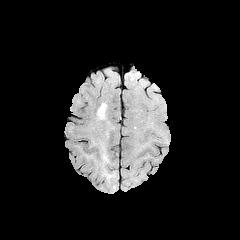
FLAIR MR.
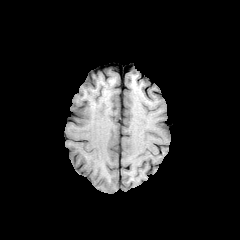
T1-weighted magnetic resonance.
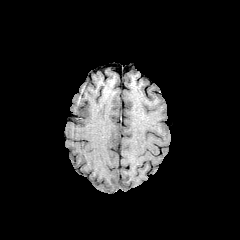
Post-contrast T1-weighted MR image of the same slice.
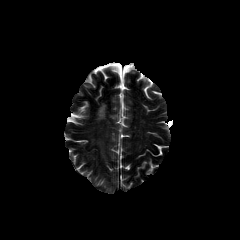
T2-weighted MR image.
{
  "edema": [
    "97:104:105:118"
  ]
}